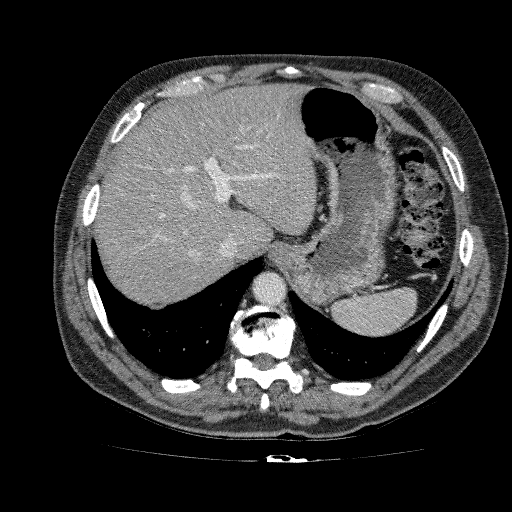 CT scan slice
liver: 96 83 315 306